CT; Image size 512x512; Slice 269/771

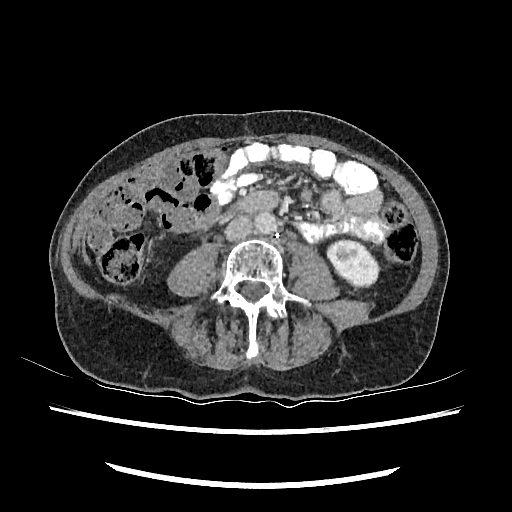 The kidney is bounded by [328, 241, 377, 284].